512x512 px, Field of view 404 mm wide, 2.50 mm slice spacing, CT

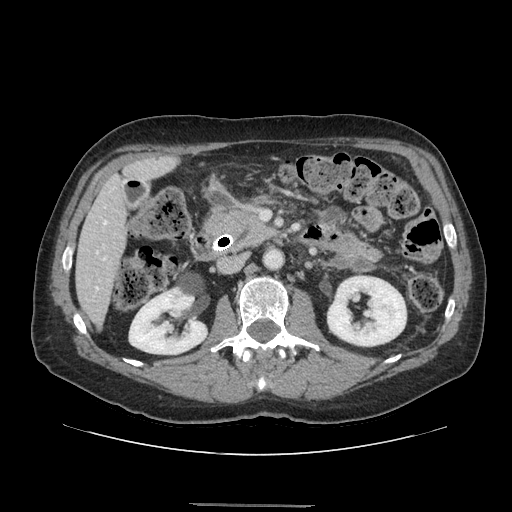
Pancreas: bounding box x1=208 y1=210 x2=273 y2=251.